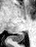
Magnetic resonance

<segmentation>
  <posterior_hippocampus>{"x1": 11, "y1": 32, "x2": 25, "y2": 42}</posterior_hippocampus>
</segmentation>